FLAIR MR image.
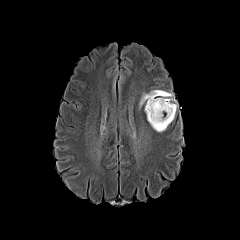
T1-weighted MR image.
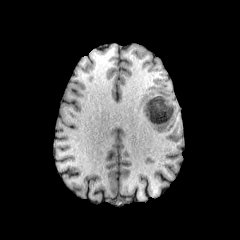
Post-contrast T1-weighted magnetic resonance.
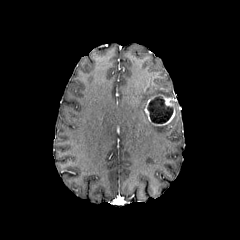
T2-weighted MR.
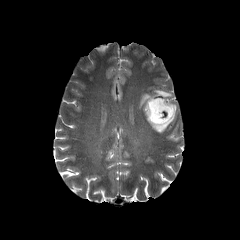
Image size 240x240
Non-enhancing tumor core = 147, 97, 173, 123.
Enhancing tumor = 143, 94, 175, 125.
Edema = 139, 90, 174, 108; 149, 122, 167, 132.